Slice 7/155. CT scan slice.

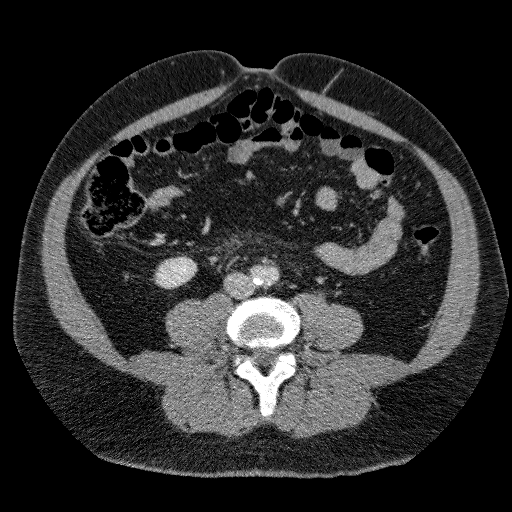

The kidney appears at box(157, 258, 195, 286).